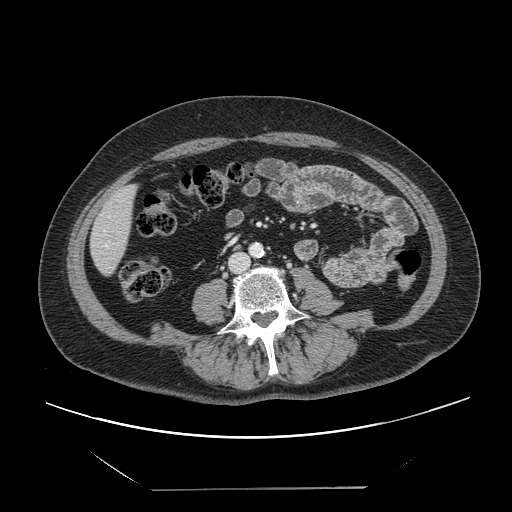

CT image, Abdomen
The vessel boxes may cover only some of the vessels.
The hepatic vessel is located at 104, 243, 109, 247.